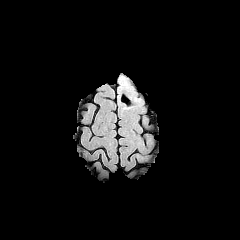
FLAIR magnetic resonance.
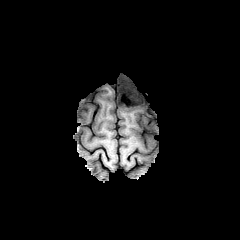
T1-weighted MRI of the same slice.
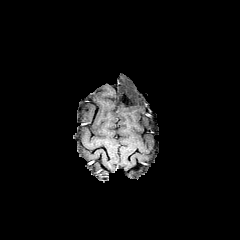
Post-contrast T1-weighted magnetic resonance.
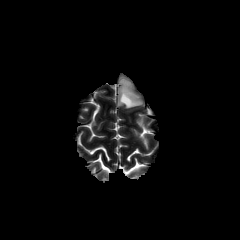
T2-weighted MR of the same slice.
Head, 240x240
Annotated regions:
- edema: 118, 76, 142, 107